Abdomen | CT scan slice 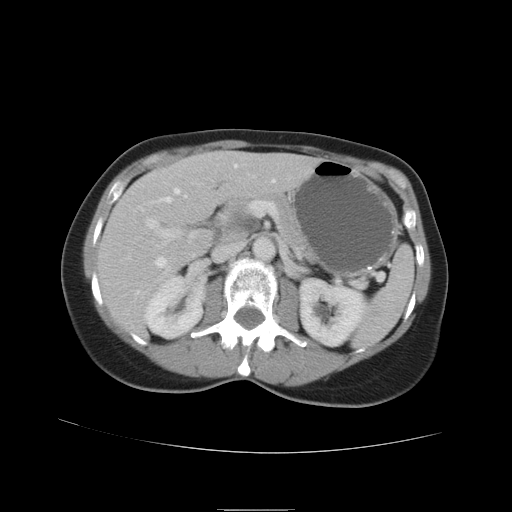
The pancreas is at left=211, top=191, right=310, bottom=258. The pancreatic tumor appears at left=232, top=209, right=260, bottom=234.